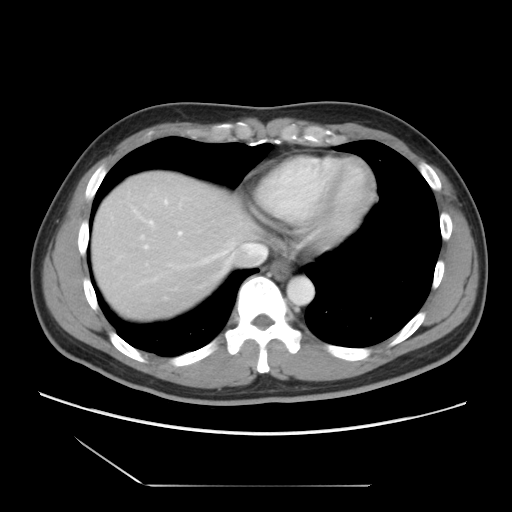
CT. Image size 512x512. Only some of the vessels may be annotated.
5 hepatic vessel regions appear at [179,232,181,234], [150,221,151,223], [213,250,227,258], [242,244,267,258], [231,243,232,245].